Brain | 240x240
FLAIR magnetic resonance.
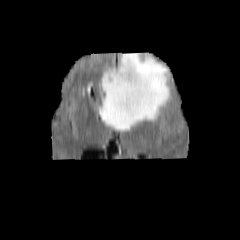
T1-weighted MR.
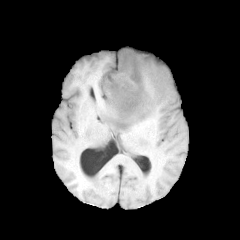
Post-contrast T1-weighted magnetic resonance.
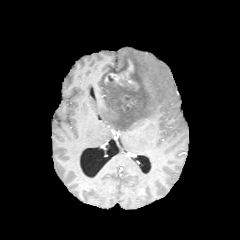
T2-weighted MR.
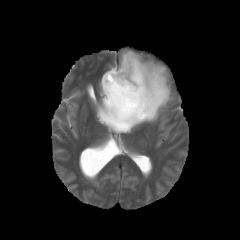
<segmentation>
  <enhancing_tumor>(x1=110, y1=60, x2=133, y2=80)</enhancing_tumor>
  <non-enhancing_tumor_core>(x1=104, y1=57, x2=150, y2=117)</non-enhancing_tumor_core>
  <edema>(x1=97, y1=49, x2=171, y2=132)</edema>
</segmentation>